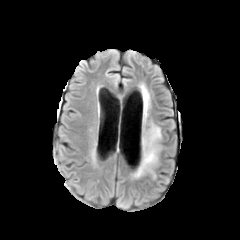
FLAIR MR image.
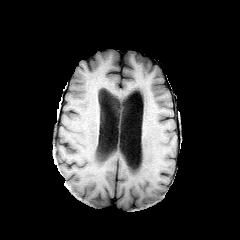
T1-weighted MR image of the same slice.
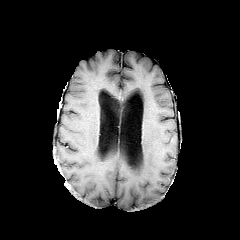
Post-contrast T1-weighted magnetic resonance.
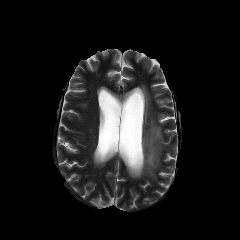
Same slice, T2-weighted MR image.
240x240
Edema — 134,123,161,177; 141,84,150,133.